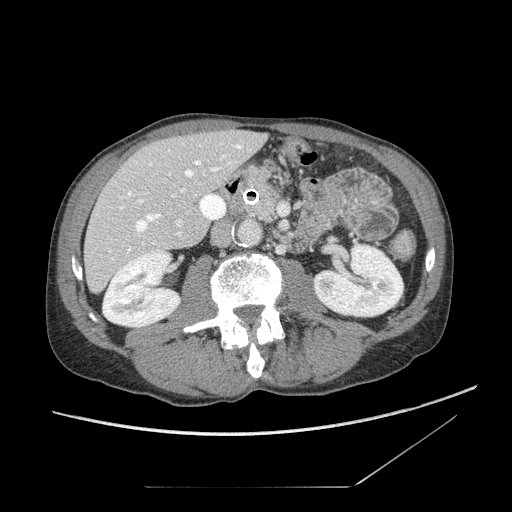
Abdomen, CT image
{
  "pancreatic_tumor": [
    "[268,190,277,199]"
  ],
  "pancreas": [
    "[249,171,280,222]"
  ]
}